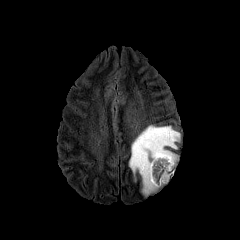
FLAIR MR image.
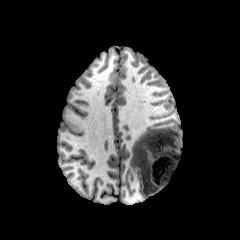
Same slice, T1-weighted MRI.
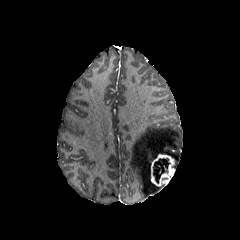
Post-contrast T1-weighted MRI.
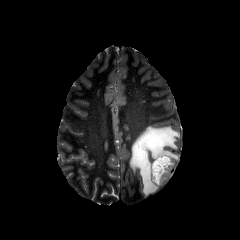
T2-weighted MR image.
Head
enhancing_tumor:
  - 150 153 175 185
edema:
  - 129 125 179 195
non-enhancing_tumor_core:
  - 152 159 170 183